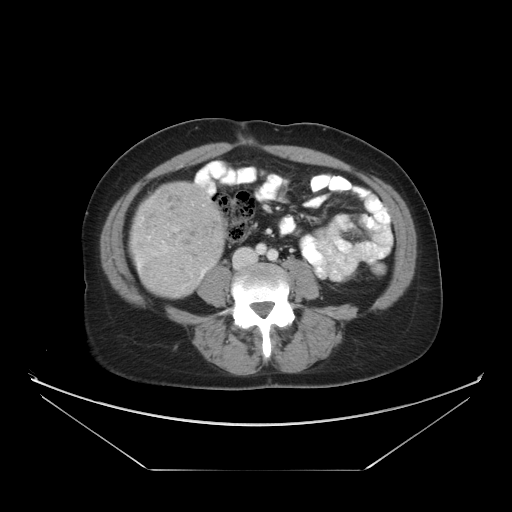

Image size 512x512 | Computed tomography
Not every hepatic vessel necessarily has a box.
liver tumor: <box>132,184,222,297</box>